Slice index 25 | CT image
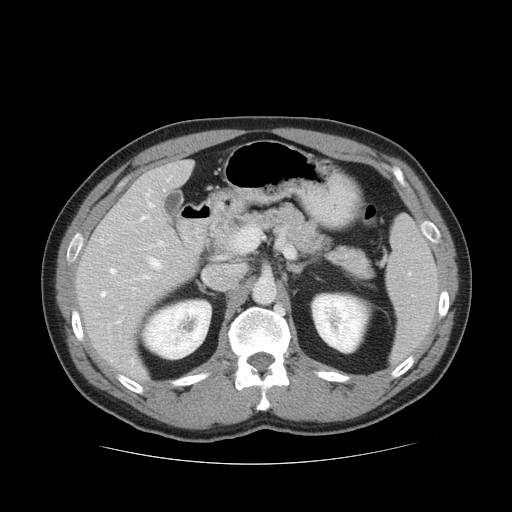

The pancreas appears at region(212, 204, 370, 275).